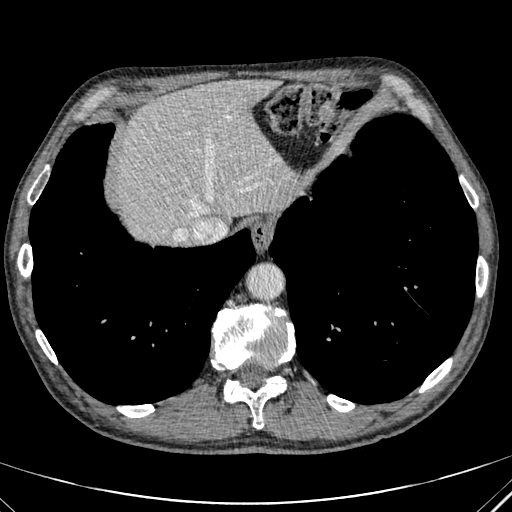

CT scan slice.
Segmented structures:
* liver: x1=118, y1=79, x2=293, y2=242